CT image, Image width 335 mm 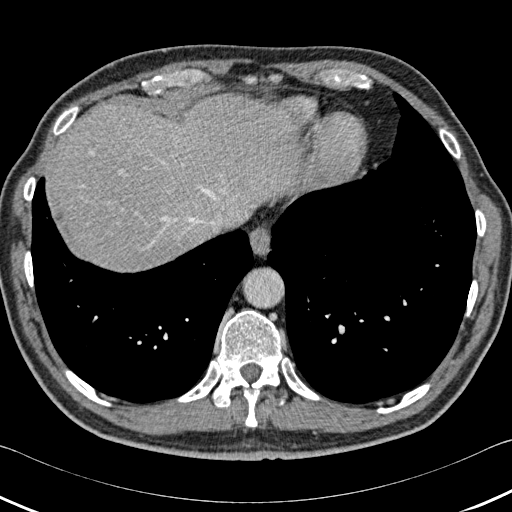 The liver lies within [46, 92, 301, 271]. 2 lung regions are located at [261, 91, 476, 404], [31, 177, 256, 403]. 9 bone regions are bounded by [24, 251, 33, 286], [24, 177, 35, 200], [377, 384, 429, 413], [466, 280, 477, 316], [440, 129, 460, 158], [475, 210, 485, 236], [178, 311, 319, 426], [65, 370, 110, 406], [53, 106, 77, 134].